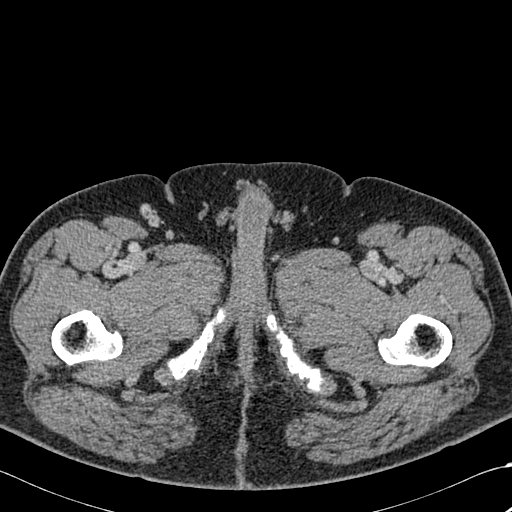
512x512 px. CT scan slice.
{
  "bone": [
    "box(268, 315, 322, 391)",
    "box(51, 310, 122, 364)",
    "box(378, 314, 451, 367)",
    "box(168, 310, 223, 378)"
  ]
}